Field of view 240x240 mm
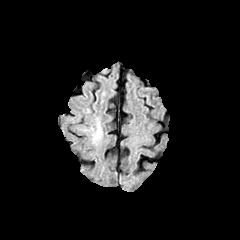
FLAIR MR image.
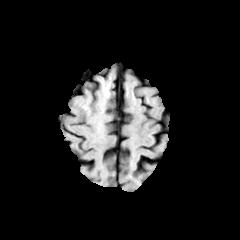
T1-weighted magnetic resonance.
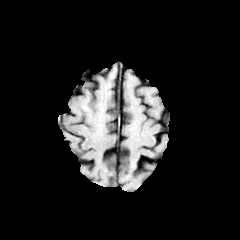
Post-contrast T1-weighted MRI of the same slice.
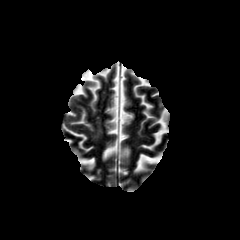
T2-weighted magnetic resonance.
Edema: bounding box {"x1": 94, "y1": 124, "x2": 101, "y2": 138}.